CT slice. Abdomen.

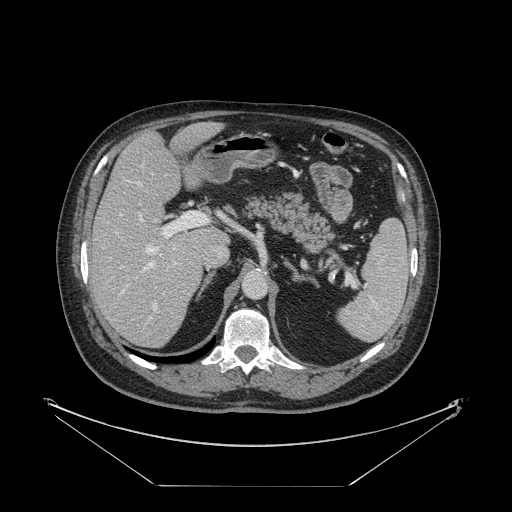
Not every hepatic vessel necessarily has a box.
hepatic_vessel:
  - [x1=139, y1=213, x2=141, y2=220]
  - [x1=153, y1=303, x2=155, y2=308]
  - [x1=120, y1=266, x2=122, y2=267]